CT image | Field of view 330 mm wide, 1.50 mm slice spacing | Liver 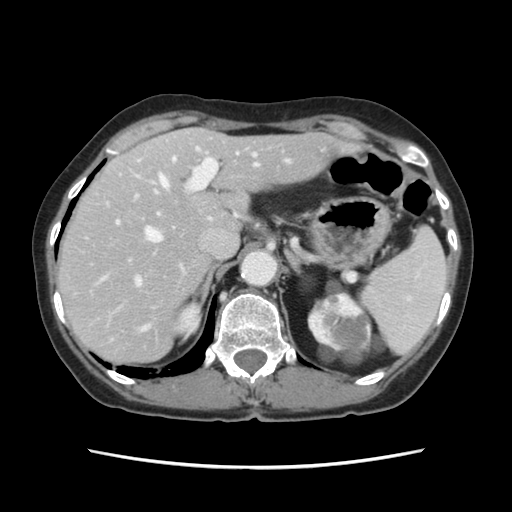 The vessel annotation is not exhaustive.
Hepatic vessel — 172 157 175 160, 135 195 137 197, 285 159 289 162, 157 213 158 214, 252 153 255 156, 159 175 167 186, 101 277 105 280, 145 228 161 241, 138 160 139 161, 135 277 140 285, 254 163 258 166, 196 148 199 150, 116 221 119 223, 188 158 216 190.